CT. 512x512. 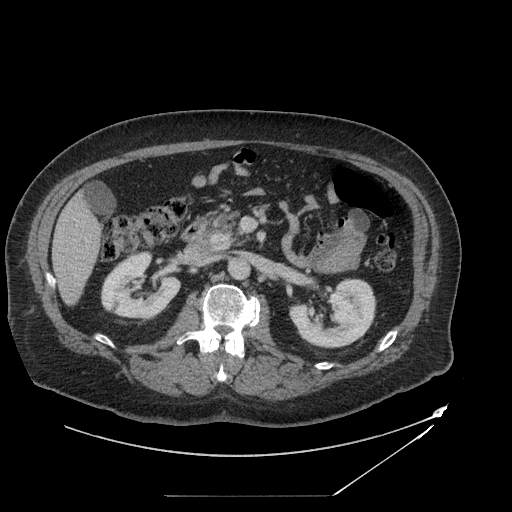
pancreas:
  - left=202, top=205, right=248, bottom=252
pancreatic_tumor:
  - left=209, top=233, right=231, bottom=251